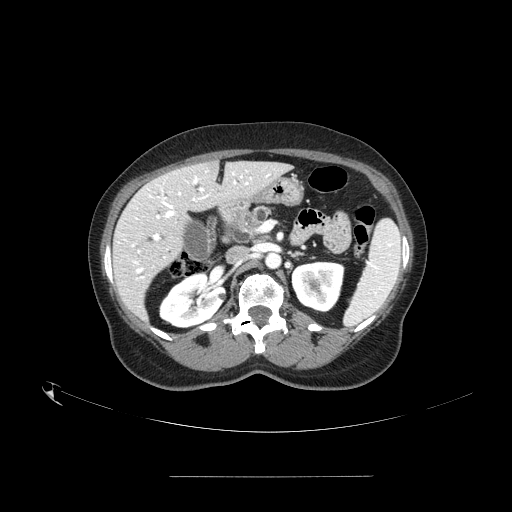 CT slice
The pancreas is located at <bbox>246, 205, 272, 234</bbox>.